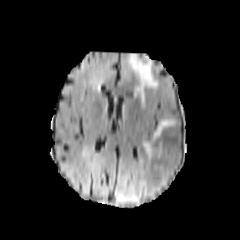
FLAIR MR.
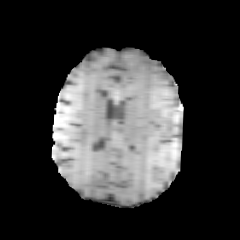
Same slice, T1-weighted MRI.
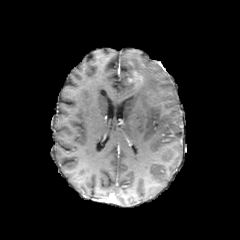
Post-contrast T1-weighted MRI.
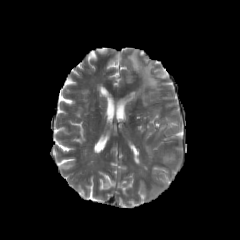
Same slice, T2-weighted MR image.
Head
3 edema regions are bounded by {"x1": 126, "y1": 51, "x2": 161, "y2": 107}, {"x1": 141, "y1": 140, "x2": 163, "y2": 155}, {"x1": 143, "y1": 119, "x2": 175, "y2": 137}. The enhancing tumor is located at {"x1": 129, "y1": 74, "x2": 143, "y2": 84}.